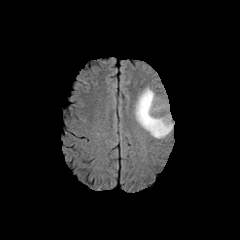
FLAIR MR image.
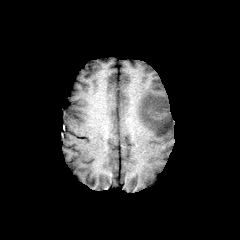
T1-weighted MR image of the same slice.
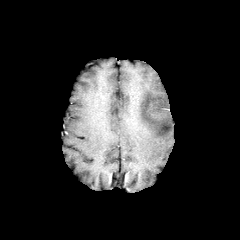
Post-contrast T1-weighted MR of the same slice.
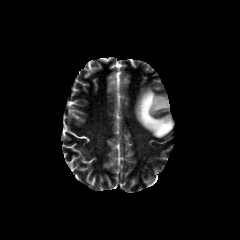
T2-weighted magnetic resonance.
240x240 px
Edema = (134, 87, 173, 138).